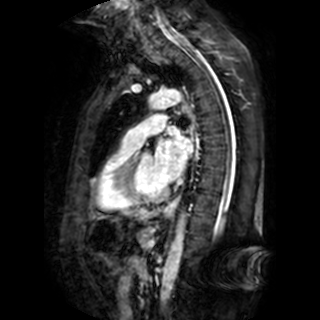
320x320; Magnetic resonance
The left atrium is located at (left=155, top=126, right=192, bottom=182).